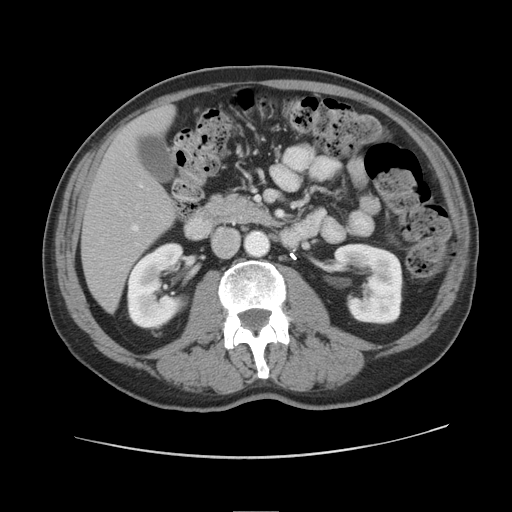

CT
Pancreas: left=219, top=192, right=265, bottom=227.